Hippocampus | Slice 15/34 | Magnetic resonance

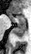 <segmentation>
  <posterior_hippocampus>x1=12 y1=23 x2=26 y2=37</posterior_hippocampus>
  <anterior_hippocampus>x1=9 y1=15 x2=25 y2=23</anterior_hippocampus>
</segmentation>